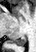

MR, 36x52 px

<segmentation>
  <posterior_hippocampus>region(14, 35, 27, 45)</posterior_hippocampus>
</segmentation>